240x240; Slice 92 of 155; Field of view 240x240 mm; Brain
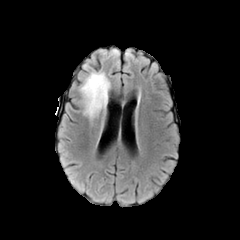
FLAIR MRI.
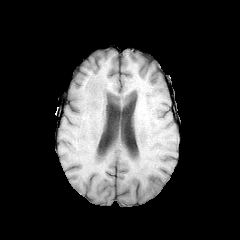
T1-weighted MR image.
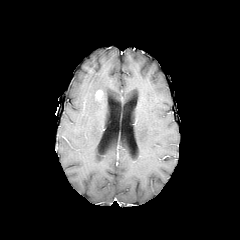
Post-contrast T1-weighted MRI.
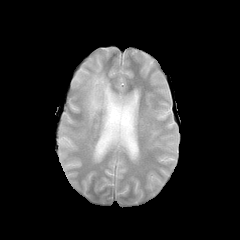
T2-weighted MR image of the same slice.
Edema = [78, 68, 111, 125].
Enhancing tumor = [95, 90, 102, 99].